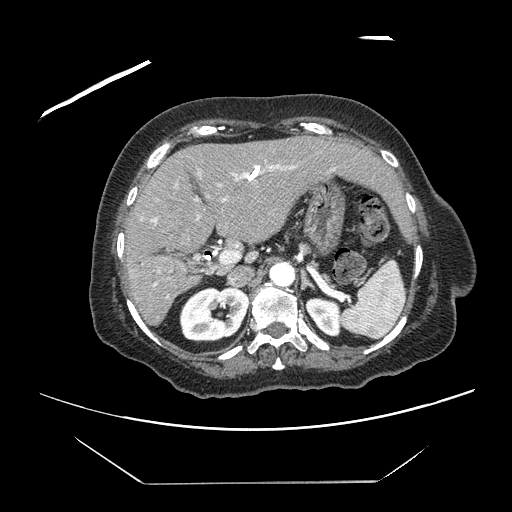

Liver; Computed tomography

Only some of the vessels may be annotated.
Hepatic vessel: x1=152, y1=219, x2=156, y2=221; x1=235, y1=173, x2=248, y2=178; x1=220, y1=251, x2=239, y2=263.